240x240 px
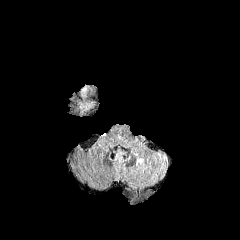
FLAIR magnetic resonance.
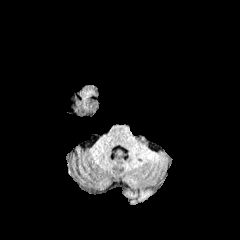
T1-weighted MR image.
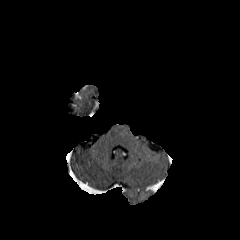
Post-contrast T1-weighted MRI of the same slice.
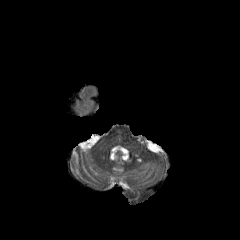
T2-weighted MRI of the same slice.
non-enhancing tumor core: bbox(67, 85, 98, 116)